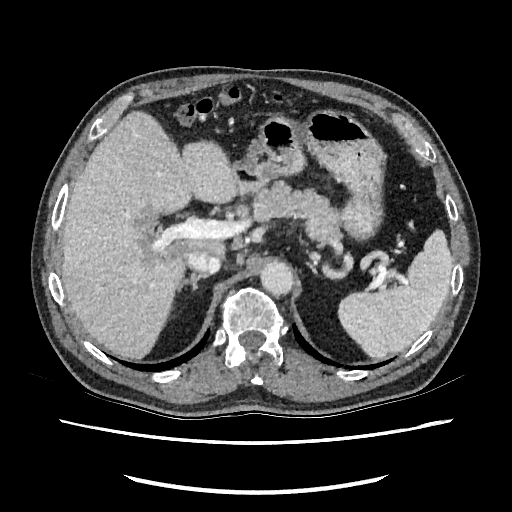 CT scan slice, Abdomen

Liver at (left=63, top=113, right=234, bottom=358).
Liver lesion at (left=163, top=244, right=180, bottom=257), (left=138, top=212, right=162, bottom=253).